CT image | Image width 464 mm 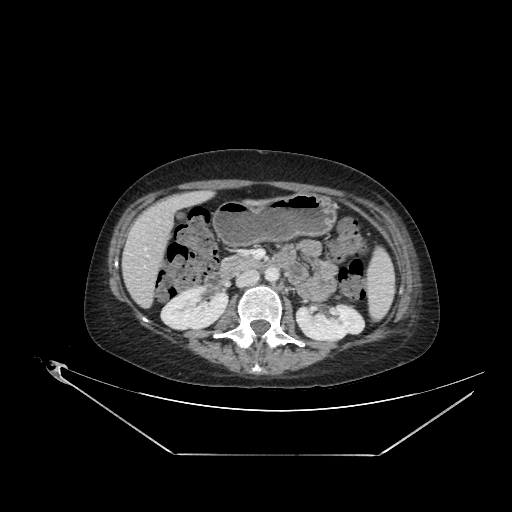 {
  "liver": [
    "region(121, 190, 214, 309)"
  ],
  "kidney": [
    "region(297, 305, 363, 340)",
    "region(161, 287, 227, 328)"
  ]
}